Abdomen. CT. 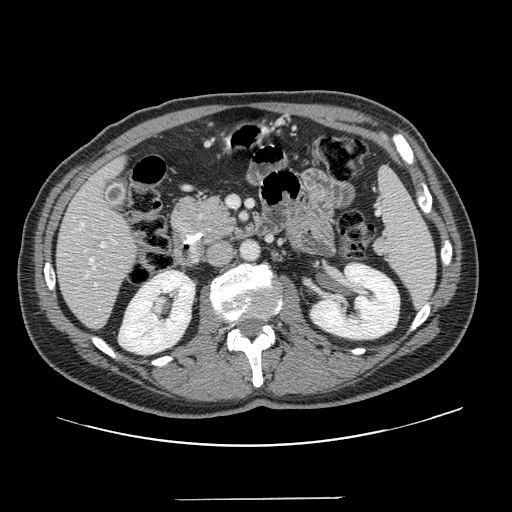
Pancreas: bounding box l=169, t=192, r=240, b=247.
Pancreatic tumor: bounding box l=192, t=197, r=236, b=245.